Computed tomography, 512x512

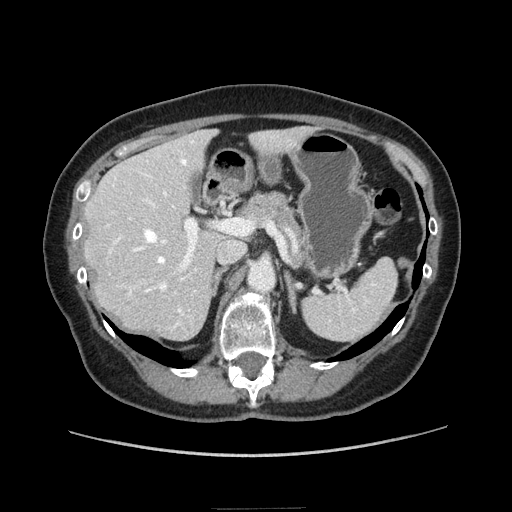
Pancreas: region(241, 193, 306, 263).